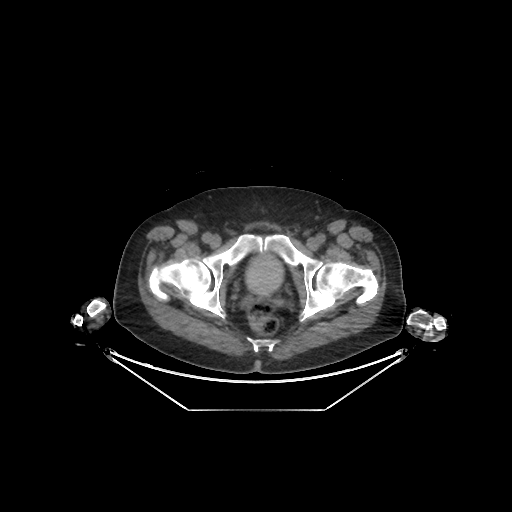
CT | Pelvis
urinary_bladder:
  - 246:247:283:297